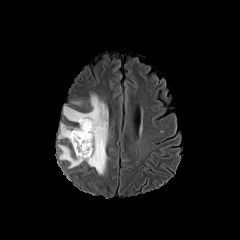
FLAIR magnetic resonance.
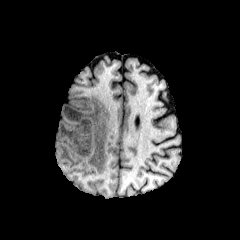
Same slice, T1-weighted MR image.
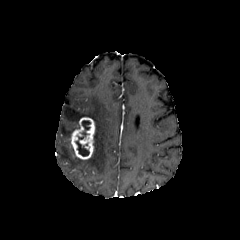
Post-contrast T1-weighted MR image.
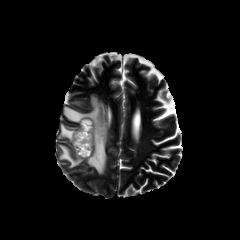
T2-weighted MR.
240x240 px
{
  "non-enhancing_tumor_core": [
    "left=76, top=141, right=89, bottom=156",
    "left=77, top=120, right=90, bottom=140"
  ],
  "enhancing_tumor": [
    "left=67, top=117, right=95, bottom=160"
  ],
  "edema": [
    "left=59, top=144, right=82, bottom=168",
    "left=63, top=94, right=108, bottom=175",
    "left=58, top=123, right=71, bottom=139"
  ]
}